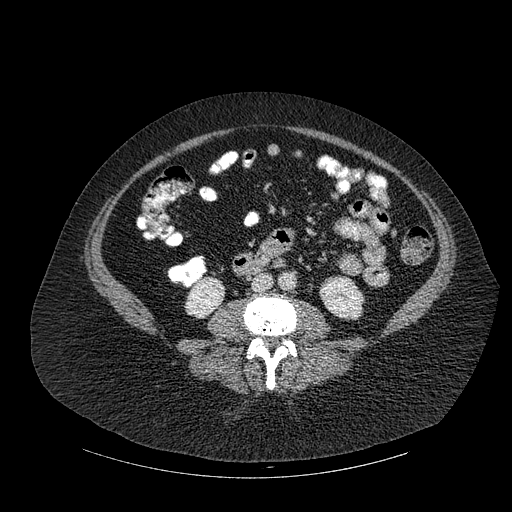

Computed tomography | Abdomen | 512x512
bone: 243,296,296,389 | kidney: 320,277,363,318; 186,277,224,317